Slice 93 of 424, 512x512 px, CT slice, Pelvis 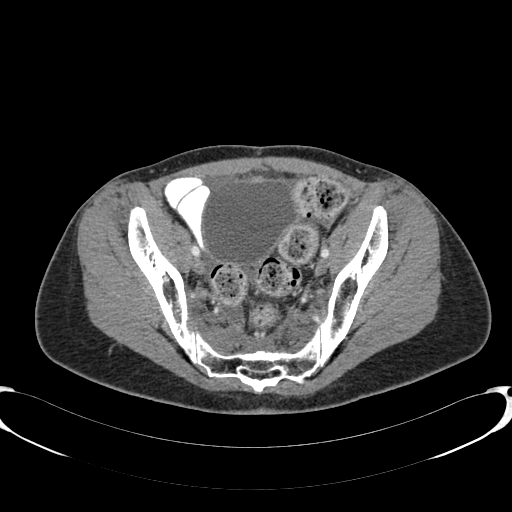 <segmentation>
  <urinary_bladder><box>204,182,296,263</box></urinary_bladder>
</segmentation>